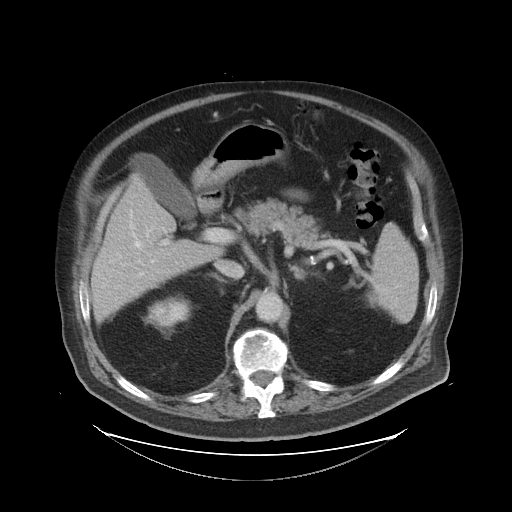

CT scan slice
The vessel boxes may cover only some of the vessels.
Hepatic vessel at <box>135,242,140,246</box>, <box>151,260,153,262</box>.